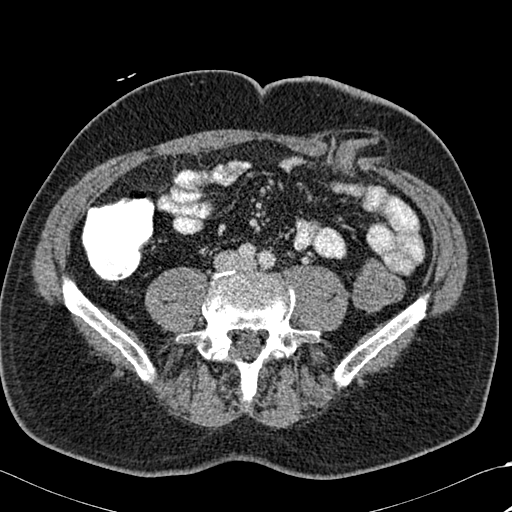
CT scan slice
Annotated regions:
* bone: x1=174 y1=270 x2=318 y2=401, x1=334 y1=296 x2=426 y2=385, x1=63 y1=280 x2=155 y2=382